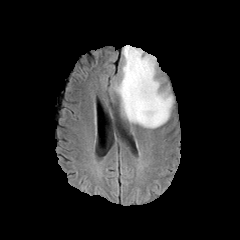
FLAIR MRI.
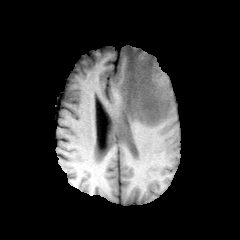
T1-weighted MR image.
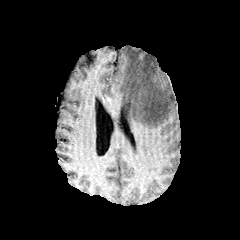
Post-contrast T1-weighted MR image of the same slice.
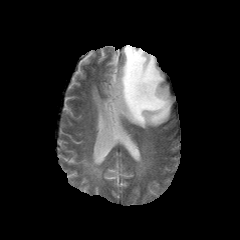
T2-weighted magnetic resonance.
Image size 240x240, Head
Findings:
- edema: <bbox>110, 45, 173, 128</bbox>